MRI slice. Slice 17/37.
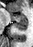
Anterior hippocampus = rect(10, 14, 26, 22).
Posterior hippocampus = rect(14, 23, 27, 30).